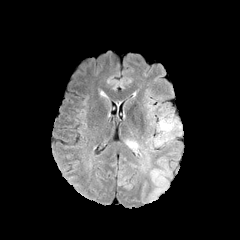
FLAIR MR.
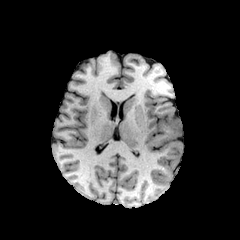
T1-weighted magnetic resonance of the same slice.
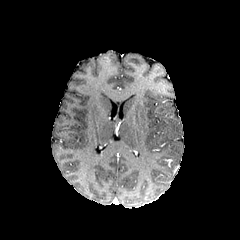
Post-contrast T1-weighted MR.
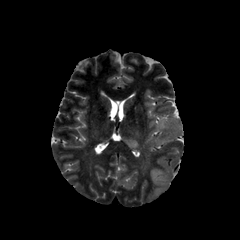
T2-weighted magnetic resonance of the same slice.
240x240 px. Brain.
Findings:
* edema: 125, 139, 140, 155; 160, 122, 173, 131